512x512 px, CT slice

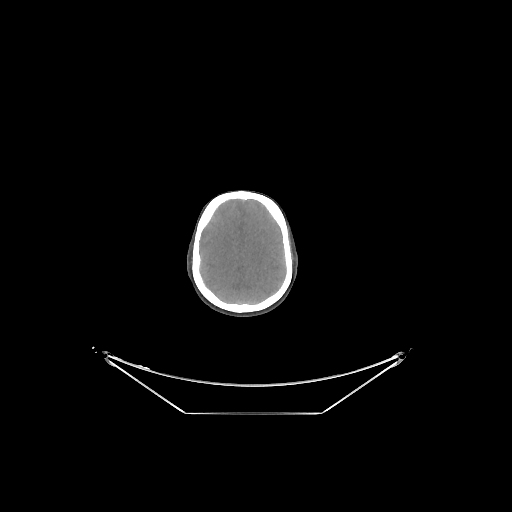

Brain: bounding box x1=199 y1=199 x2=286 y2=304.